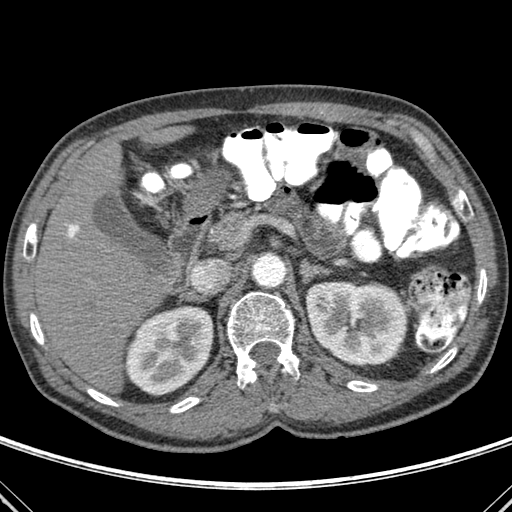 CT image; 512x512 px
- bone: x1=30 y1=313 x2=43 y2=344, x1=347 y1=380 x2=377 y2=391, x1=431 y1=347 x2=456 y2=372, x1=455 y1=190 x2=469 y2=210, x1=477 y1=269 x2=486 y2=302, x1=227 y1=292 x2=299 y2=387, x1=87 y1=388 x2=117 y2=406, x1=23 y1=223 x2=36 y2=257, x1=170 y1=397 x2=199 y2=412
- liver: x1=33 y1=148 x2=163 y2=394, x1=140 y1=127 x2=192 y2=144
- kidney: x1=157 y1=351 x2=175 y2=363, x1=127 y1=307 x2=212 y2=393, x1=307 y1=283 x2=405 y2=363